CT slice, Field of view 700x700 mm

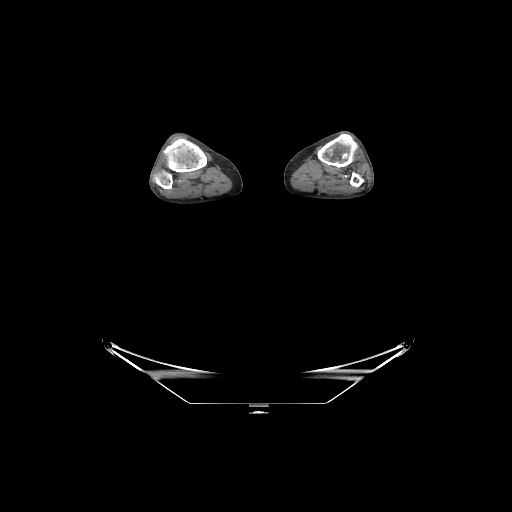 Annotated regions:
* bone: x1=317 y1=134 x2=357 y2=167, x1=350 y1=172 x2=363 y2=186, x1=153 y1=171 x2=172 y2=189, x1=163 y1=139 x2=206 y2=172